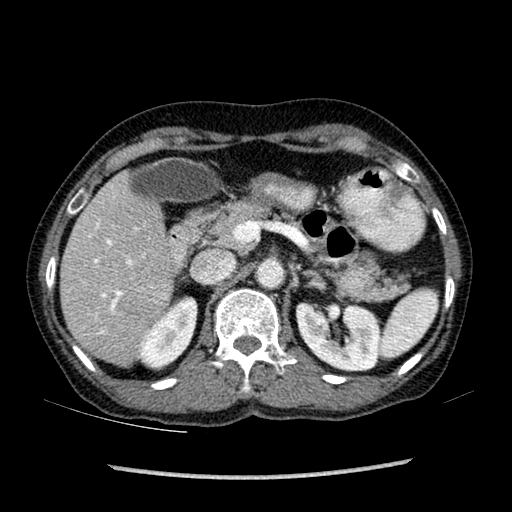 Liver. Computed tomography. Annotated regions:
* liver: 61:175:172:363
* kidney: 297:303:379:369, 139:298:196:366